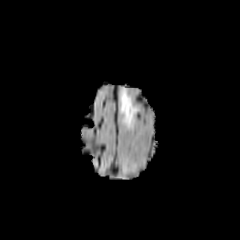
FLAIR MRI.
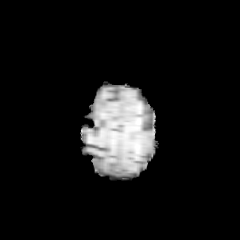
T1-weighted MRI.
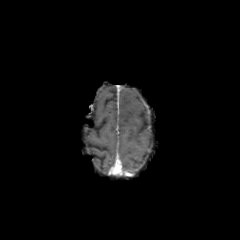
Post-contrast T1-weighted magnetic resonance.
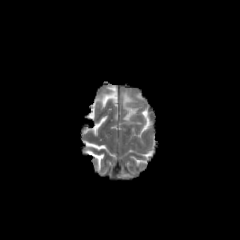
Same slice, T2-weighted MR image.
<segmentation>
  <edema>x1=120 y1=91 x2=137 y2=124</edema>
</segmentation>